CT image | Slice 386/574 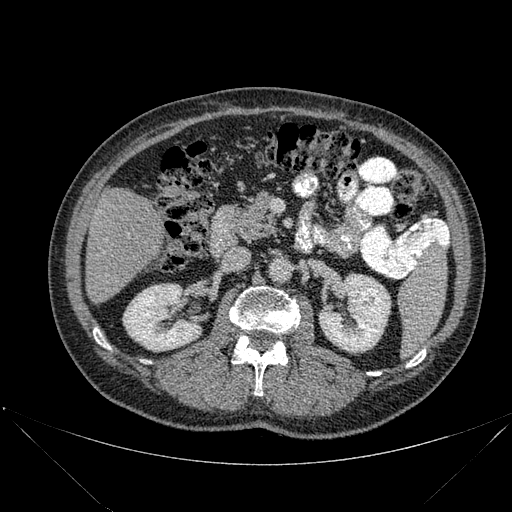

liver:
  - (left=86, top=188, right=162, bottom=302)
kidney:
  - (left=123, top=284, right=200, bottom=351)
  - (left=319, top=274, right=390, bottom=352)
bone:
  - (left=229, top=286, right=300, bottom=334)
  - (left=406, top=349, right=425, bottom=367)
  - (left=93, top=328, right=110, bottom=349)
  - (left=232, top=336, right=287, bottom=395)
  - (left=367, top=371, right=380, bottom=375)